FLAIR MR.
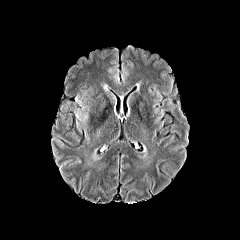
T1-weighted magnetic resonance.
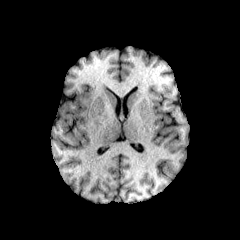
Post-contrast T1-weighted magnetic resonance.
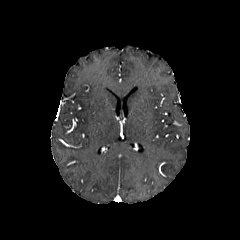
T2-weighted magnetic resonance.
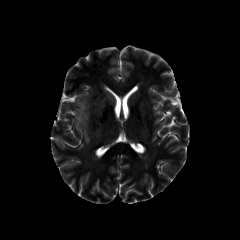
Brain
<segmentation>
  <edema>74:96:88:137</edema>
</segmentation>